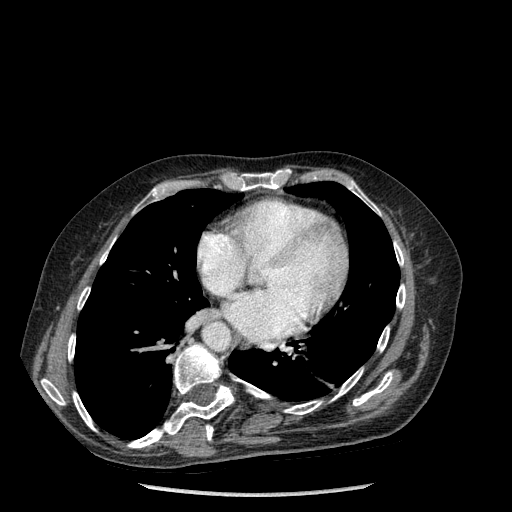 CT scan slice | Thorax

Largest 15 of 17 bone regions: bounding box <box>100,238,115,264</box>, <box>394,241,404,265</box>, <box>348,181,380,215</box>, <box>284,401,321,414</box>, <box>77,287,90,309</box>, <box>396,284,405,308</box>, <box>133,188,159,213</box>, <box>73,392,96,431</box>, <box>228,170,289,190</box>, <box>233,378,270,398</box>, <box>377,326,389,351</box>, <box>353,372,393,406</box>, <box>332,368,363,400</box>, <box>127,343,234,448</box>, <box>41,379,65,405</box>.
Lung: bounding box <box>228,181,399,401</box>, <box>74,189,240,439</box>.